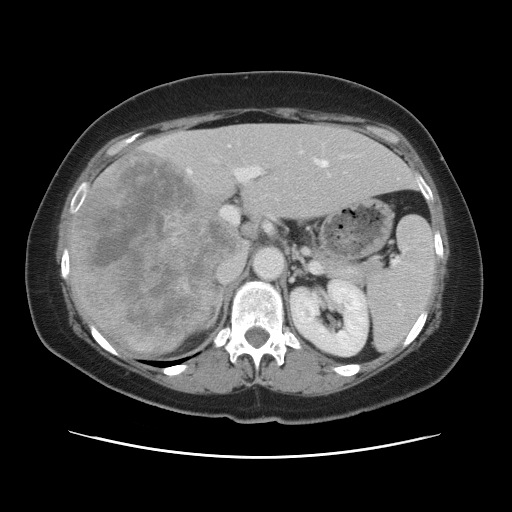

CT; Liver
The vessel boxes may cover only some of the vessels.
Hepatic vessel = region(220, 206, 238, 224); region(299, 150, 302, 153); region(218, 257, 243, 282); region(212, 159, 215, 160); region(234, 167, 261, 180); region(344, 155, 349, 156); region(314, 159, 327, 166); region(187, 169, 191, 172); region(228, 145, 229, 147).
Liver tumor = region(75, 152, 235, 351).